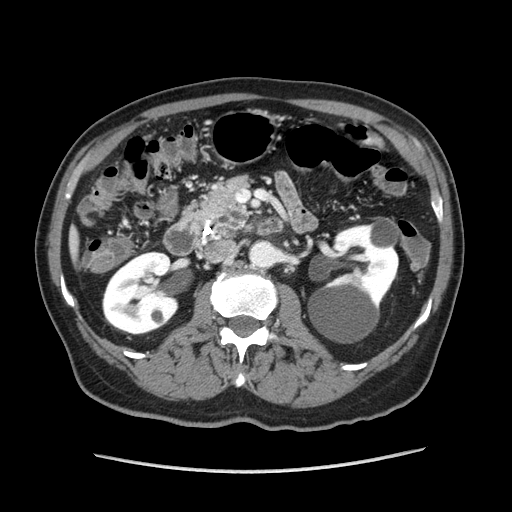

CT scan slice; 512x512 px
{"pancreas": ["196:176:248:236"]}